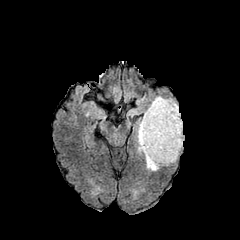
FLAIR MRI.
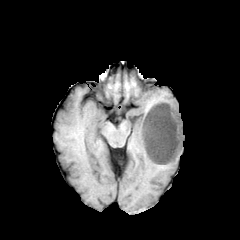
Same slice, T1-weighted MR image.
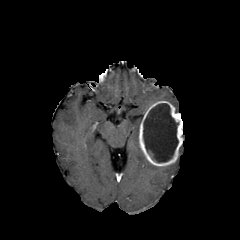
Post-contrast T1-weighted MRI.
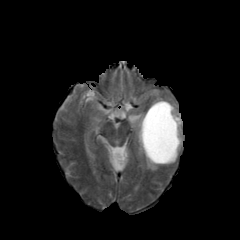
T2-weighted magnetic resonance of the same slice.
Brain
<segmentation>
  <enhancing_tumor>x1=138, y1=100, x2=183, y2=166</enhancing_tumor>
  <edema>x1=133, y1=116, x2=159, y2=171; x1=150, y1=96, x2=178, y2=110</edema>
  <non-enhancing_tumor_core>x1=143, y1=103, x2=178, y2=162</non-enhancing_tumor_core>
</segmentation>